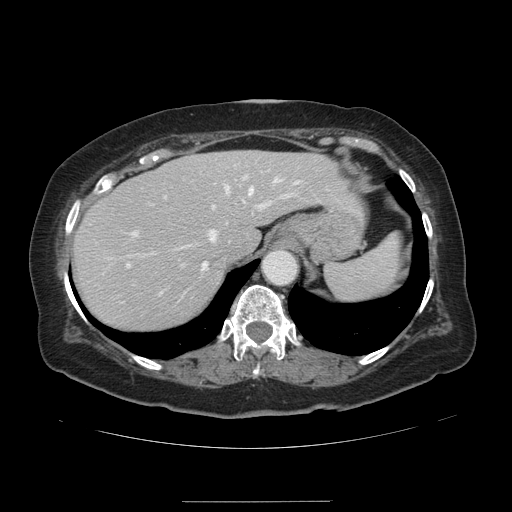

CT scan slice. Image size 512x512. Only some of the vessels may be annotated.
15 hepatic vessel regions are bounded by [164,196,165,197], [258,202,268,207], [242,175,246,177], [159,291,161,293], [248,187,252,194], [283,194,290,196], [180,264,183,265], [211,205,213,207], [294,180,298,183], [224,185,228,191], [126,263,129,265], [132,231,137,235], [137,254,144,255], [274,177,280,181], [208,230,215,239].